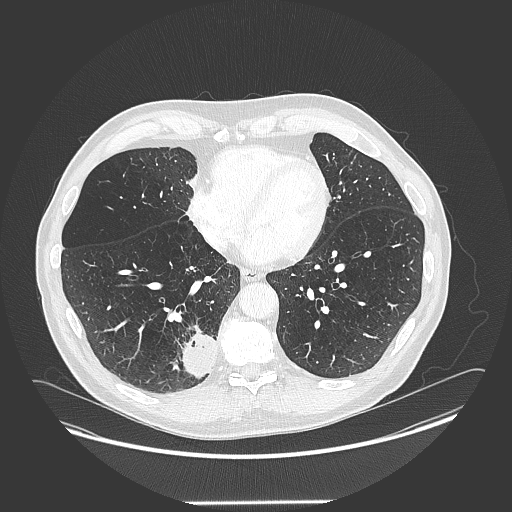

Lung; CT scan slice
Lung tumor at [183, 325, 217, 378].